320x320
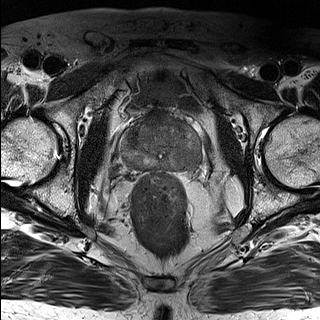
T2-weighted magnetic resonance.
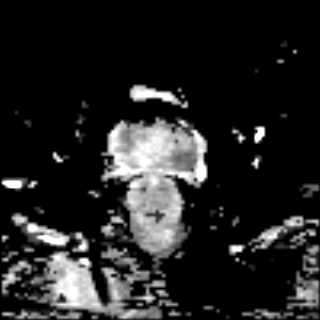
ADC MR.
The prostate transition zone appears at x1=128 y1=119 x2=193 y2=157. The prostate peripheral zone is at x1=125 y1=133 x2=198 y2=169.